Slice 41 of 193. Computed tomography. Field of view 388x388 mm.

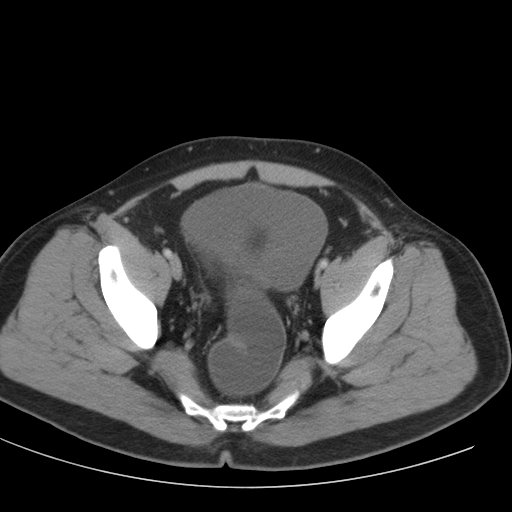

The urinary bladder lies within left=184, top=184, right=326, bottom=291.